Field of view 472x472 mm, Slice 62 of 174, CT

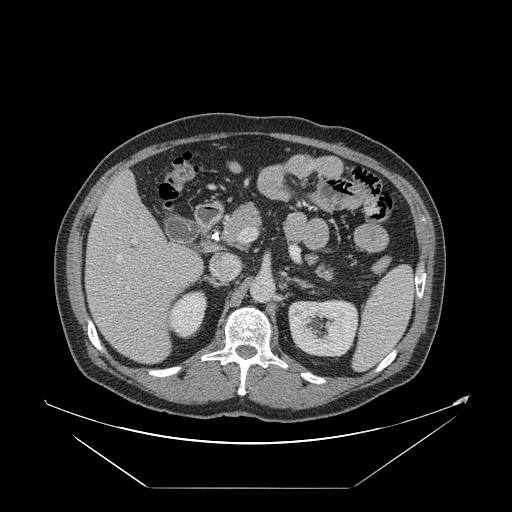
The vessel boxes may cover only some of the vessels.
3 hepatic vessel regions are bounded by 126:287:128:290, 132:240:136:243, 117:256:121:261.